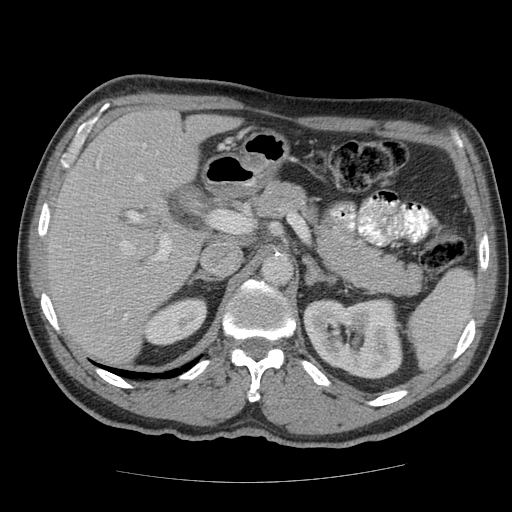
CT slice, Abdomen

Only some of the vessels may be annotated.
5 hepatic vessel regions are bounded by box(142, 252, 144, 254); box(127, 212, 142, 222); box(142, 144, 145, 150); box(124, 316, 126, 320); box(153, 234, 170, 260).